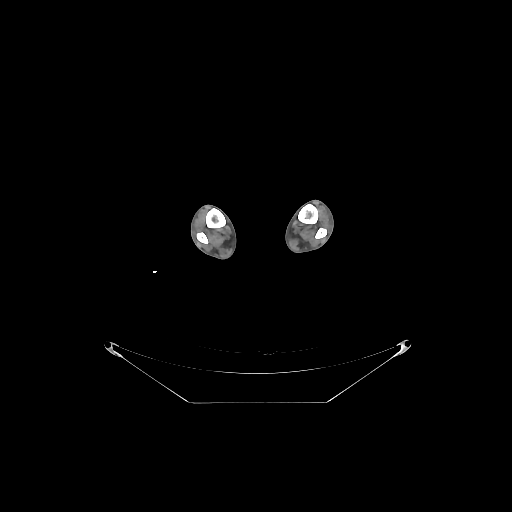 CT scan slice.
bone: 206:208:225:227, 315:228:326:238, 298:204:318:223, 197:232:207:243